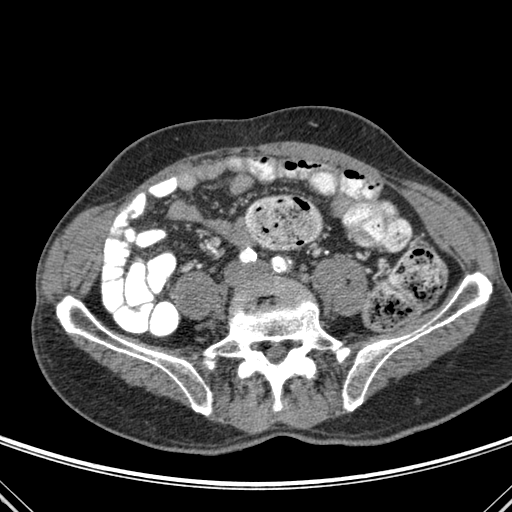
CT
- bone: [x1=56, y1=272, x2=491, y2=415]